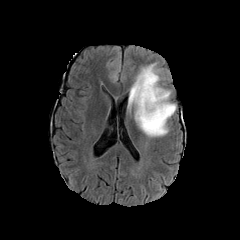
FLAIR MR image.
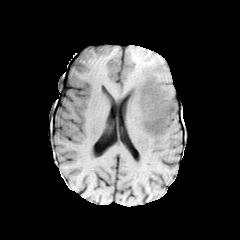
T1-weighted MRI.
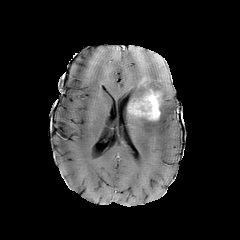
Same slice, post-contrast T1-weighted magnetic resonance.
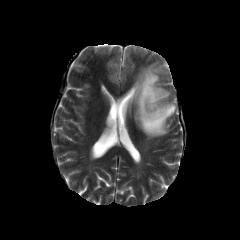
T2-weighted MR image of the same slice.
Brain
The enhancing tumor is located at [128, 87, 160, 119]. The edema lies within [128, 62, 176, 137].